CT scan slice, 512x512, Slice 140/174

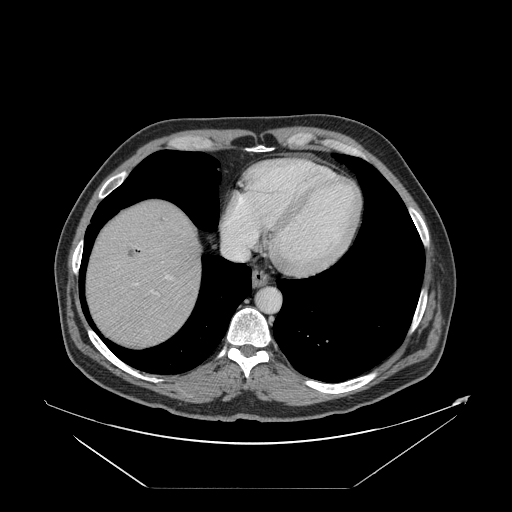

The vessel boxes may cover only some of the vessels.
{"hepatic_vessel": ["rect(135, 284, 137, 285)", "rect(165, 275, 172, 279)", "rect(151, 290, 158, 295)", "rect(222, 229, 255, 260)"]}